FLAIR magnetic resonance.
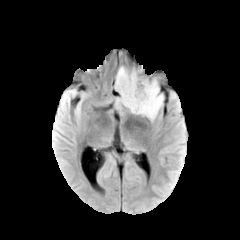
T1-weighted MR.
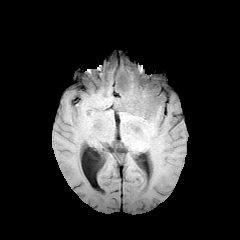
Post-contrast T1-weighted MR image.
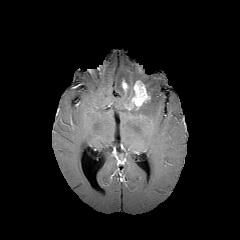
T2-weighted magnetic resonance.
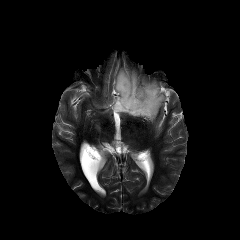
Image size 240x240, Head
non-enhancing_tumor_core:
  - 114 74 153 115
enhancing_tumor:
  - 117 79 150 110
edema:
  - 115 67 163 120